240x240 px, Slice 83/155, Brain
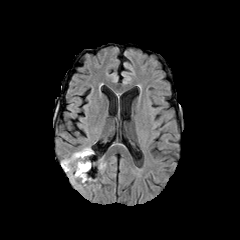
FLAIR MRI.
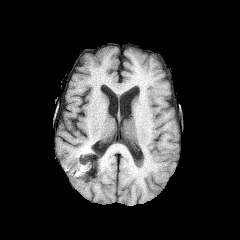
T1-weighted MRI.
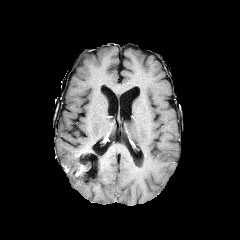
Post-contrast T1-weighted magnetic resonance of the same slice.
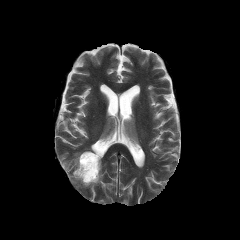
T2-weighted MRI.
Edema — 96:158:105:171, 61:151:97:185.
Non-enhancing tumor core — 78:150:97:181.
Enhancing tumor — 76:164:86:176.